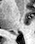

MRI | Image size 35x44 | Medial temporal lobe
Posterior hippocampus at (12, 33, 14, 34).